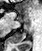 Magnetic resonance; Hippocampus

Segmented structures:
• posterior hippocampus: left=9, top=24, right=28, bottom=42
• anterior hippocampus: left=19, top=10, right=30, bottom=23